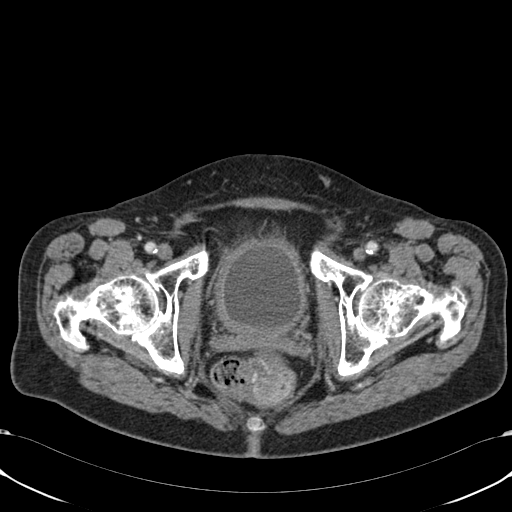

CT. Pelvis.

The urinary bladder appears at <box>224,248,300,329</box>.